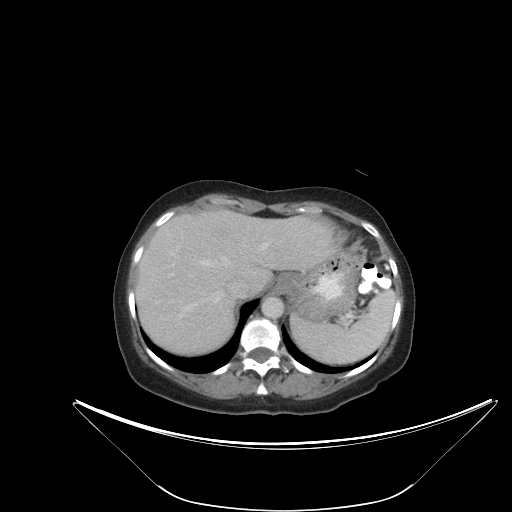
CT. Liver.
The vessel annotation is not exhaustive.
Annotated regions:
- hepatic vessel: {"x1": 207, "y1": 292, "x2": 222, "y2": 301}, {"x1": 258, "y1": 243, "x2": 267, "y2": 251}, {"x1": 228, "y1": 282, "x2": 243, "y2": 298}, {"x1": 219, "y1": 253, "x2": 230, "y2": 266}, {"x1": 178, "y1": 303, "x2": 197, "y2": 318}